Field of view 386x386 mm; CT scan slice
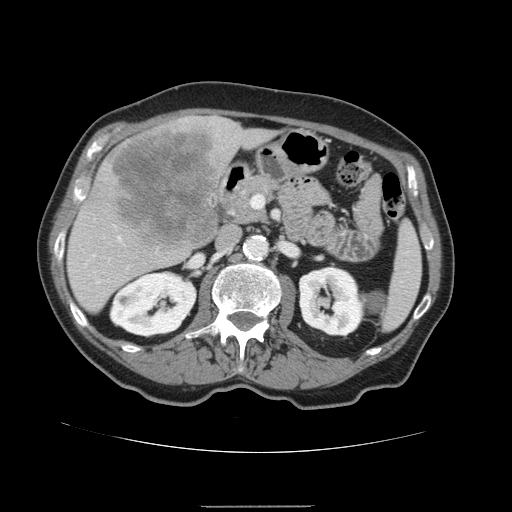
Segmented structures:
- spleen: bbox(384, 224, 420, 329)